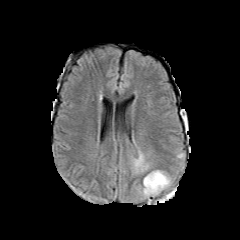
FLAIR MRI.
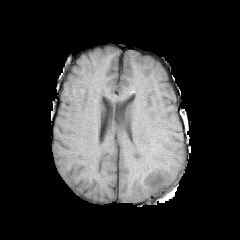
T1-weighted MR image of the same slice.
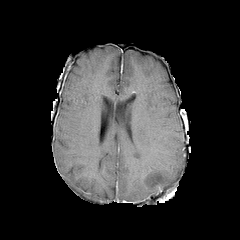
Post-contrast T1-weighted MRI of the same slice.
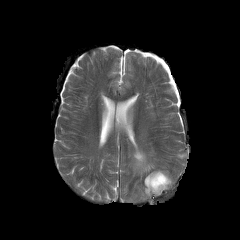
T2-weighted magnetic resonance.
2 edema regions appear at (left=134, top=150, right=149, bottom=171), (left=142, top=170, right=172, bottom=198).